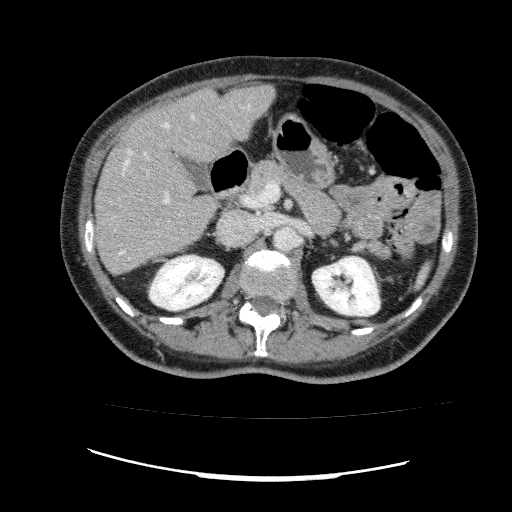 CT image
{
  "liver": [
    "(x1=94, y1=85, x2=274, y2=273)"
  ],
  "kidney": [
    "(x1=312, y1=256, x2=380, y2=315)",
    "(x1=149, y1=255, x2=222, y2=310)"
  ],
  "hepatic_lesion": [
    "(x1=116, y1=141, x2=124, y2=149)"
  ]
}